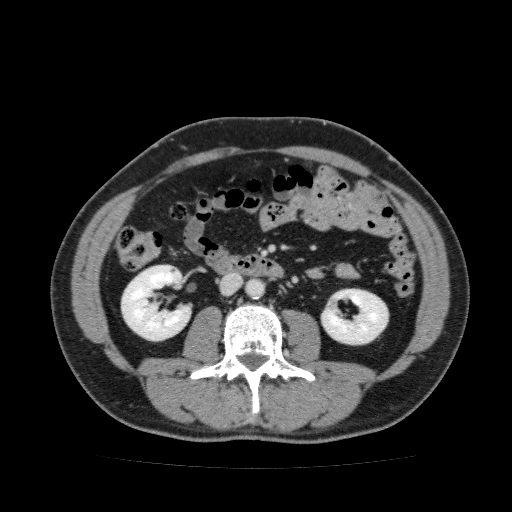

Abdomen, Image size 512x512, Computed tomography

- kidney: [321, 289, 387, 344], [121, 265, 190, 340]